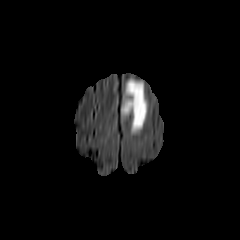
FLAIR MR.
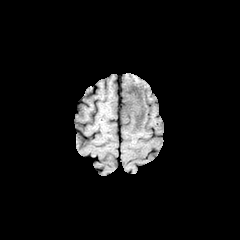
T1-weighted magnetic resonance.
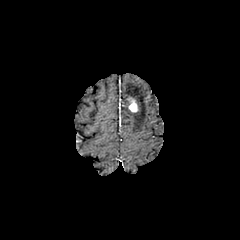
Post-contrast T1-weighted MR image.
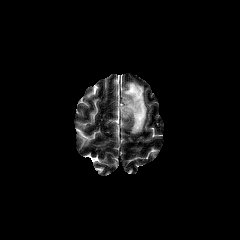
T2-weighted MR.
240x240; Head
Enhancing tumor at 128, 99, 137, 112.
Edema at 121, 79, 147, 133.